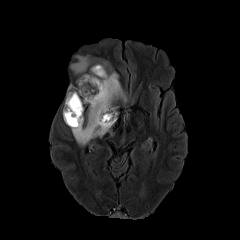
FLAIR MR.
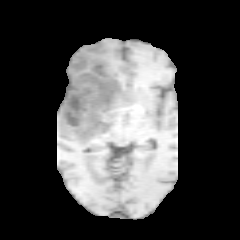
T1-weighted MRI of the same slice.
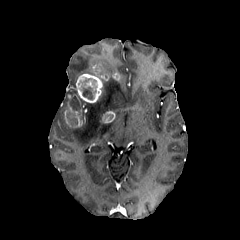
Same slice, post-contrast T1-weighted MR image.
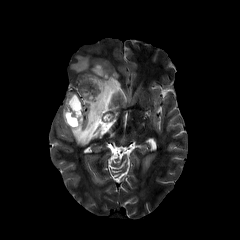
T2-weighted MRI.
Head | Image size 240x240
Annotated regions:
• non-enhancing tumor core: [x1=69, y1=96, x2=79, y2=110], [x1=78, y1=77, x2=96, y2=100]
• edema: [x1=70, y1=55, x2=127, y2=147], [x1=66, y1=83, x2=79, y2=98]
• enhancing tumor: [x1=102, y1=110, x2=115, y2=122], [x1=76, y1=65, x2=108, y2=102], [x1=64, y1=95, x2=83, y2=128]